Medial temporal lobe. Field of view 32 mm wide, 1.00 mm slice spacing. Slice 9 of 41. MRI slice. 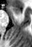
The anterior hippocampus is bounded by 11 6 22 14.